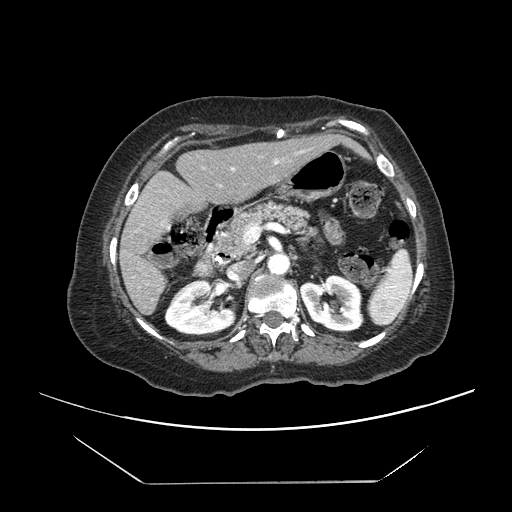
CT
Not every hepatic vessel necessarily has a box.
Segmented structures:
• hepatic vessel: rect(232, 168, 233, 169); rect(244, 224, 258, 242)